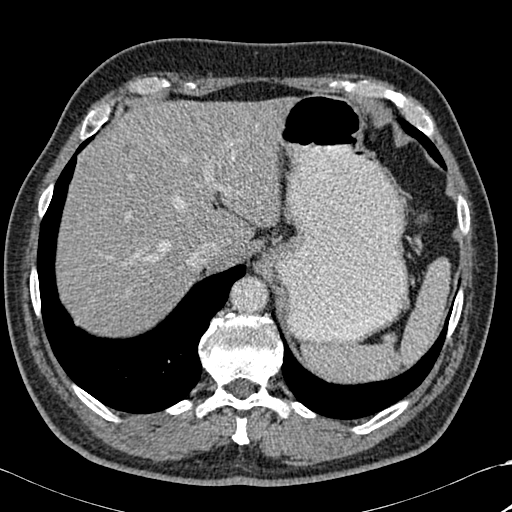 CT slice. 512x512. Liver. {"bone": ["region(81, 110, 107, 138)", "region(448, 291, 462, 334)", "region(74, 386, 117, 421)", "region(167, 400, 191, 414)", "region(458, 197, 464, 232)", "region(197, 313, 314, 417)", "region(345, 83, 432, 135)", "region(466, 203, 469, 232)", "region(353, 401, 407, 433)", "region(232, 418, 248, 444)", "region(30, 270, 40, 314)", "region(142, 79, 168, 91)", "region(38, 185, 52, 216)"], "lung": ["region(397, 117, 446, 170)", "region(37, 135, 245, 413)", "region(280, 306, 451, 419)"], "liver": ["region(210, 250, 235, 266)", "region(57, 98, 290, 336)"], "hepatic_lesion": ["region(121, 140, 135, 154)"]}